Abdomen, CT, Slice index 53
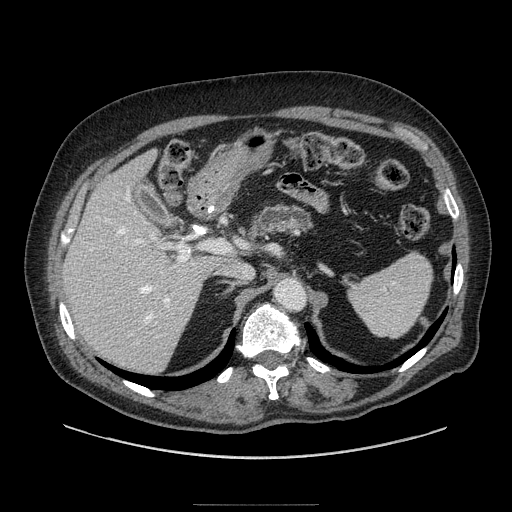 Findings:
* pancreas: x1=247 y1=203 x2=314 y2=238